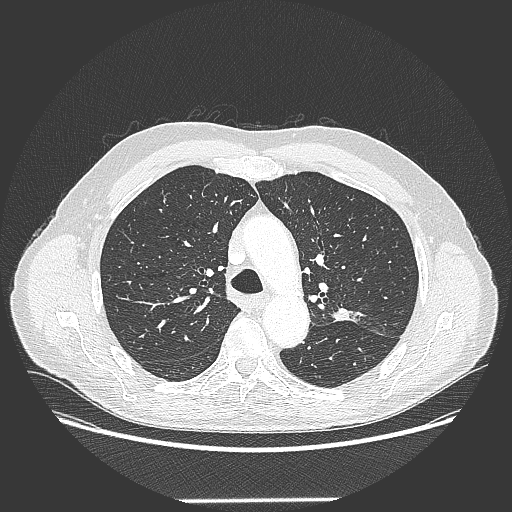

CT

<segmentation>
  <lung_tumor><bbox>331, 308, 367, 324</bbox></lung_tumor>
</segmentation>